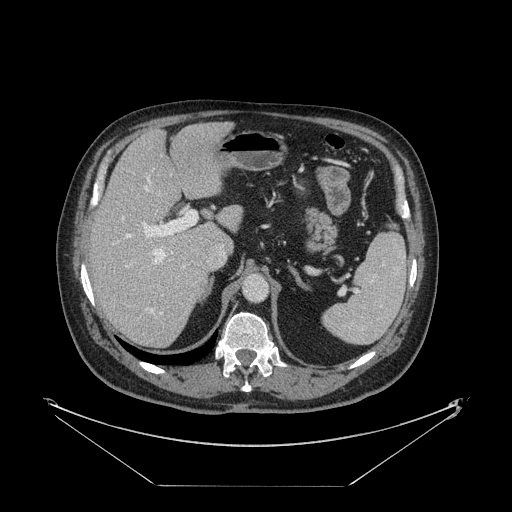
Liver | 512x512 px | CT slice
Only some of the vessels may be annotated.
<segmentation>
  <hepatic_vessel>left=143, top=223, right=156, bottom=235; left=125, top=234, right=129, bottom=237; left=147, top=307, right=153, bottom=312; left=125, top=265, right=127, bottom=266; left=159, top=312, right=161, bottom=313</hepatic_vessel>
</segmentation>